Head.
FLAIR magnetic resonance.
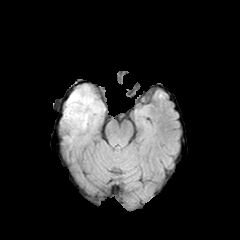
T1-weighted MR.
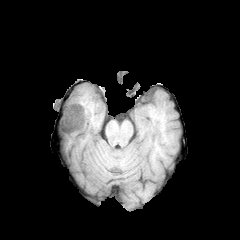
Post-contrast T1-weighted MR image.
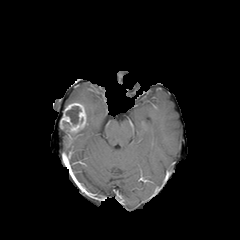
T2-weighted MR.
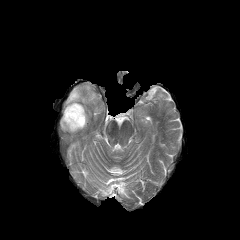
Edema = {"x1": 65, "y1": 84, "x2": 105, "y2": 132}, {"x1": 63, "y1": 132, "x2": 80, "y2": 147}.
Non-enhancing tumor core = {"x1": 66, "y1": 106, "x2": 80, "y2": 123}.
Enhancing tumor = {"x1": 59, "y1": 102, "x2": 87, "y2": 133}.